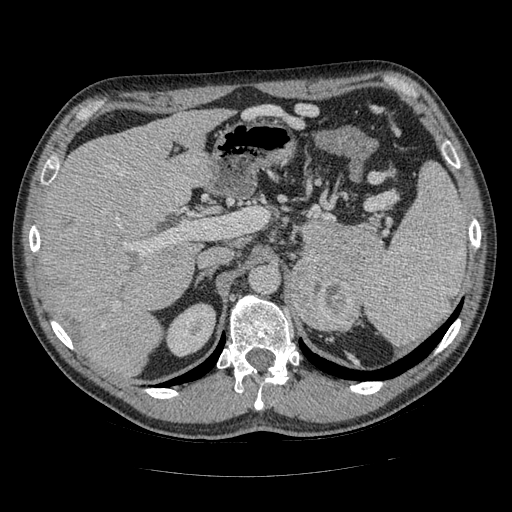

Computed tomography | 512x512 px
The pancreas lies within x1=302, y1=220, x2=380, y2=281. The pancreatic tumor is bounded by x1=292, y1=255, x2=363, y2=330.